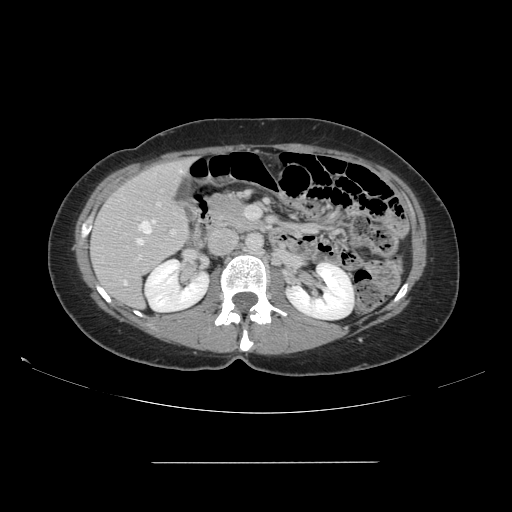
512x512 px | CT

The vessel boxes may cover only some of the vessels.
<segmentation>
  <hepatic_vessel>rect(139, 254, 141, 258); rect(137, 238, 143, 244); rect(171, 230, 175, 233); rect(139, 219, 155, 233); rect(123, 280, 126, 284); rect(180, 170, 181, 171); rect(157, 203, 160, 205)</hepatic_vessel>
</segmentation>